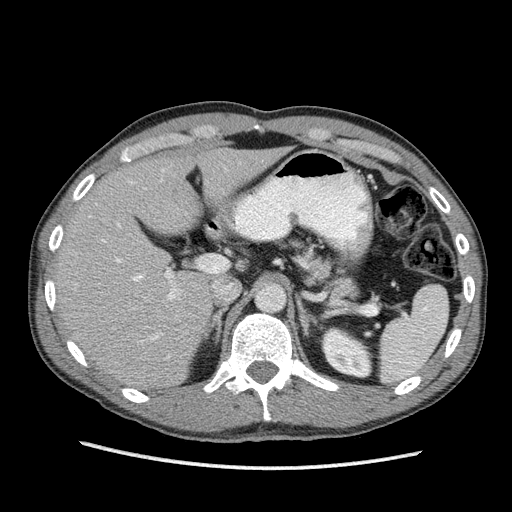
CT image

The kidney is at [324, 330, 369, 376]. The liver lies within [50, 146, 292, 390].